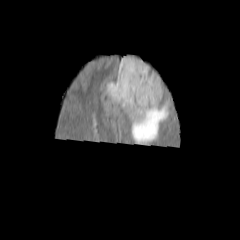
FLAIR magnetic resonance.
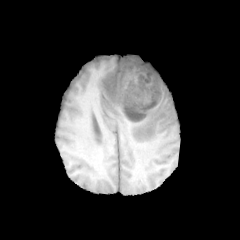
T1-weighted MRI of the same slice.
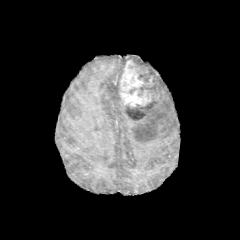
Post-contrast T1-weighted MRI.
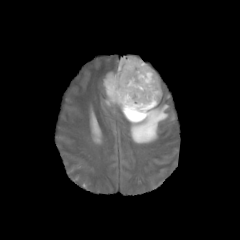
Same slice, T2-weighted MR image.
Head.
Enhancing tumor: <bbox>118, 59, 153, 108</bbox>.
Non-enhancing tumor core: <bbox>109, 86, 121, 100</bbox>, <bbox>124, 58, 161, 119</bbox>.
Edema: <bbox>102, 55, 141, 105</bbox>, <bbox>122, 88, 168, 142</bbox>.